CT scan slice
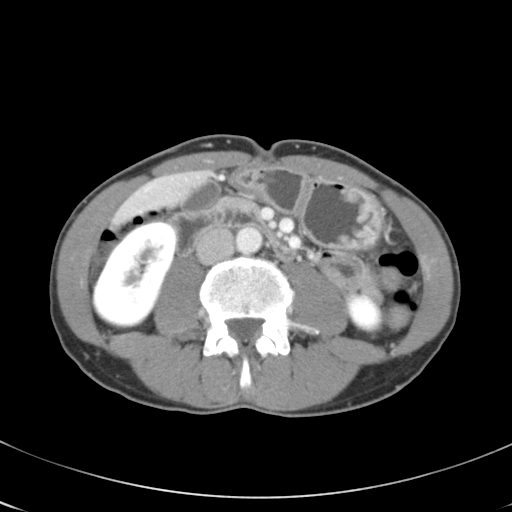

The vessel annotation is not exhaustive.
hepatic_vessel:
  - (138, 210, 140, 212)